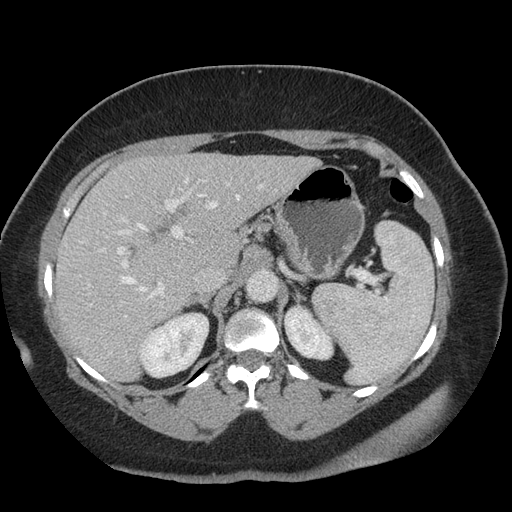
Abdomen; Computed tomography
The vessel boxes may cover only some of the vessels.
The principal 15 hepatic vessel regions (of 19) appear at l=206, t=202, r=216, b=208; l=165, t=199, r=180, b=208; l=259, t=185, r=263, b=188; l=118, t=248, r=125, b=254; l=138, t=225, r=144, b=230; l=139, t=287, r=146, b=291; l=122, t=260, r=125, b=266; l=149, t=279, r=164, b=298; l=184, t=178, r=188, b=183; l=118, t=230, r=131, b=235; l=120, t=218, r=126, b=221; l=236, t=196, r=239, b=199; l=121, t=277, r=135, b=283; l=199, t=180, r=206, b=181; l=172, t=226, r=182, b=237.